FLAIR MR.
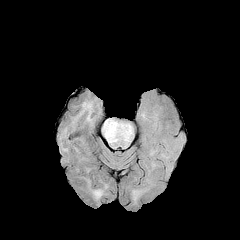
T1-weighted MR image.
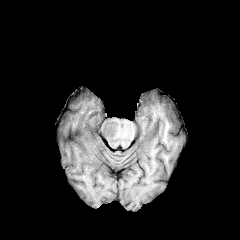
Post-contrast T1-weighted MR.
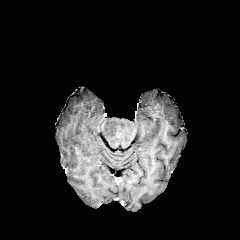
T2-weighted MR image.
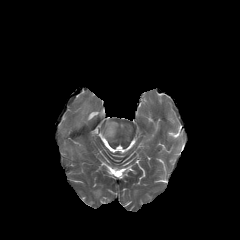
2 edema regions are located at (75, 100, 92, 121), (86, 180, 106, 201).